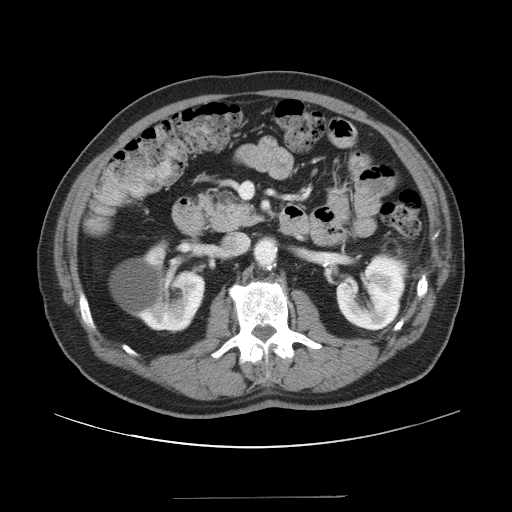 Image size 512x512, Abdomen, CT slice
Segmented structures:
* pancreas: 199, 190, 264, 233